Slice index 60, Computed tomography, Field of view 330 mm wide, 2.50 mm slice spacing
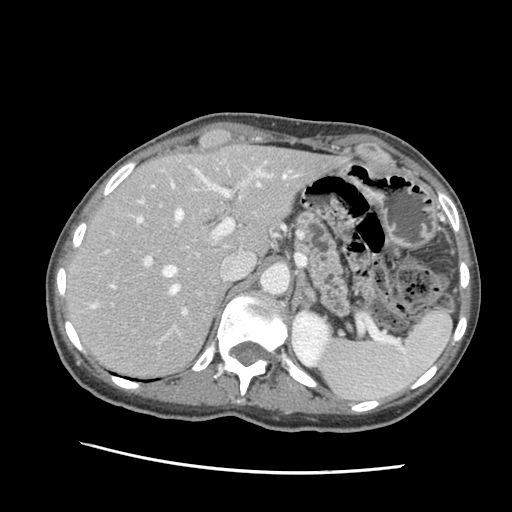
{
  "pancreas": [
    "box=[300, 214, 348, 314]"
  ]
}